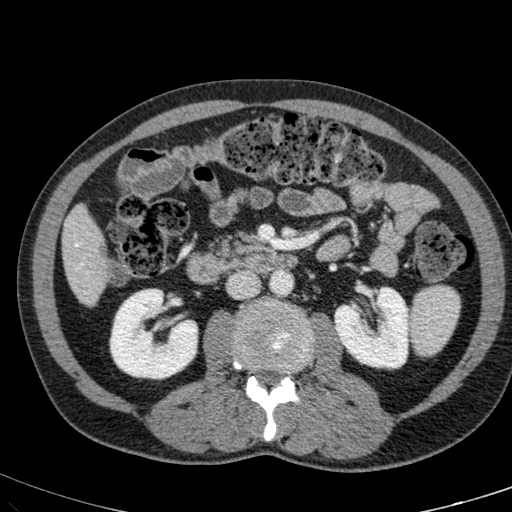 512x512 | CT image
kidney: <box>336,288,407,367</box>, <box>111,290,196,377</box> | hepatic lesion: <box>98,243,109,256</box> | liver: <box>62,207,108,303</box>